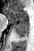
MR
The posterior hippocampus is bounded by (left=14, top=26, right=28, bottom=37). The anterior hippocampus appears at (left=5, top=7, right=28, bottom=25).